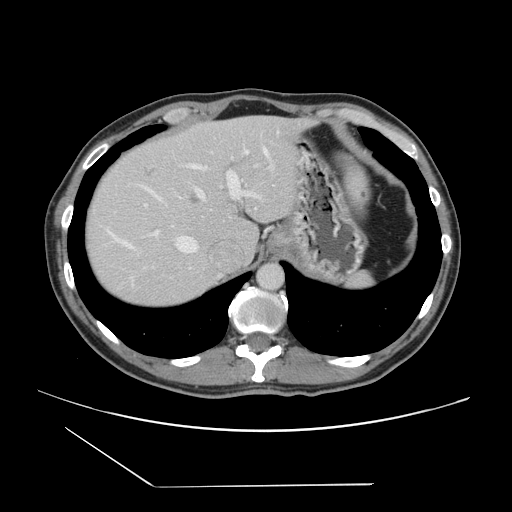

Abdomen, CT slice, Image size 512x512

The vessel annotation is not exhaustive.
Principal 15 of 17 hepatic vessel regions at x1=263, y1=147, x2=268, y2=155; x1=277, y1=130, x2=278, y2=133; x1=238, y1=178, x2=242, y2=184; x1=176, y1=239, x2=176, y2=245; x1=231, y1=196, x2=242, y2=199; x1=131, y1=279, x2=132, y2=285; x1=228, y1=186, x2=228, y2=189; x1=142, y1=186, x2=160, y2=198; x1=105, y1=227, x2=108, y2=229; x1=253, y1=195, x2=258, y2=197; x1=195, y1=188, x2=204, y2=198; x1=171, y1=226, x2=173, y2=227; x1=220, y1=186, x2=222, y2=187; x1=250, y1=191, x2=253, y2=192; x1=267, y1=166, x2=270, y2=168.
Liver tumor at x1=189, y1=194, x2=199, y2=205.